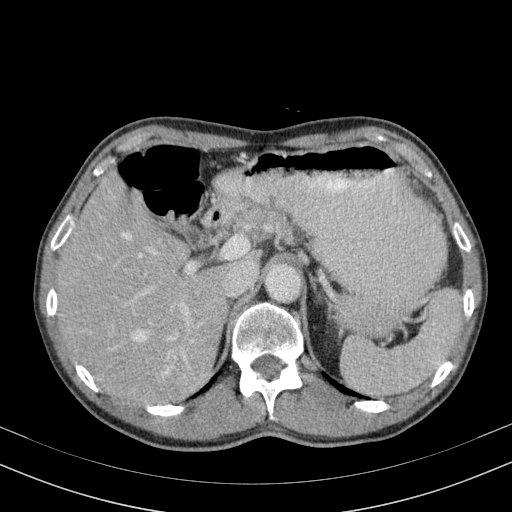
Image size 512x512; CT slice
The liver is located at l=58, t=169, r=263, b=405.